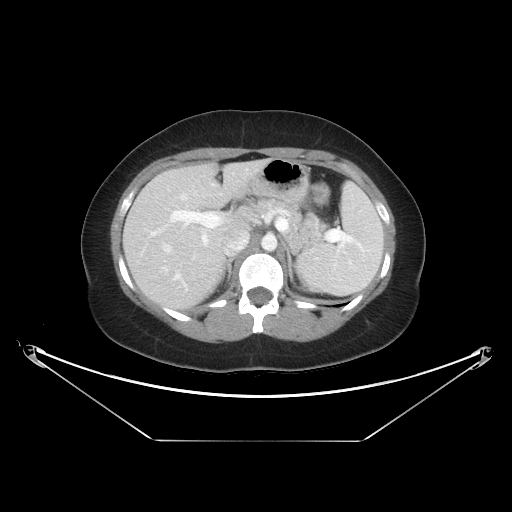

CT scan slice | Abdomen
Pancreas = bbox=[249, 198, 315, 251].
Pancreatic tumor = bbox=[305, 212, 328, 240].